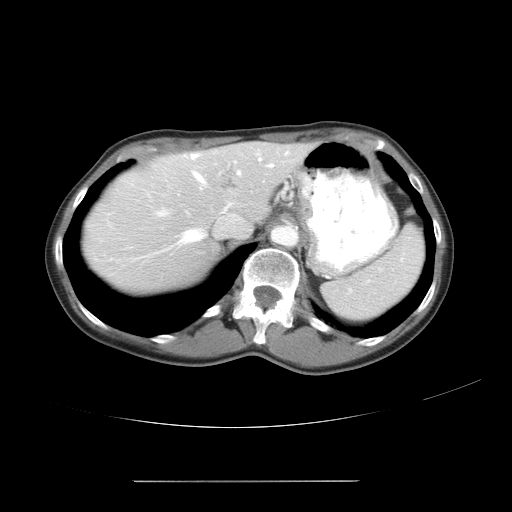
CT, Liver
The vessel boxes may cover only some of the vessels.
12 hepatic vessel regions are located at (236,170,240,174), (157,208,167,215), (190,153,197,159), (192,171,205,188), (257,156,260,159), (222,202,231,212), (227,164,228,166), (158,247,168,251), (175,228,205,244), (268,163,272,166), (284,151,287,154), (230,214,237,219).